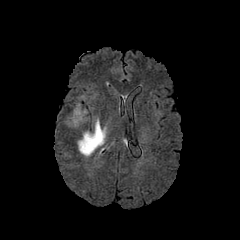
FLAIR MR.
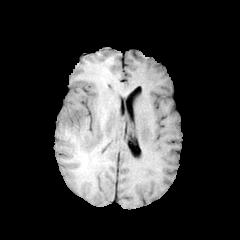
Same slice, T1-weighted MR.
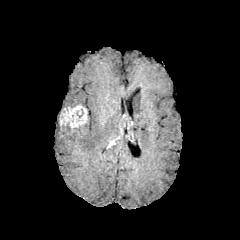
Post-contrast T1-weighted MR.
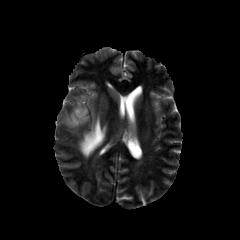
T2-weighted MRI.
Image size 240x240. Brain.
The non-enhancing tumor core lies within [76,109,83,117]. The enhancing tumor appears at [59,106,86,126]. The edema is located at [77,116,107,158].